CT image. 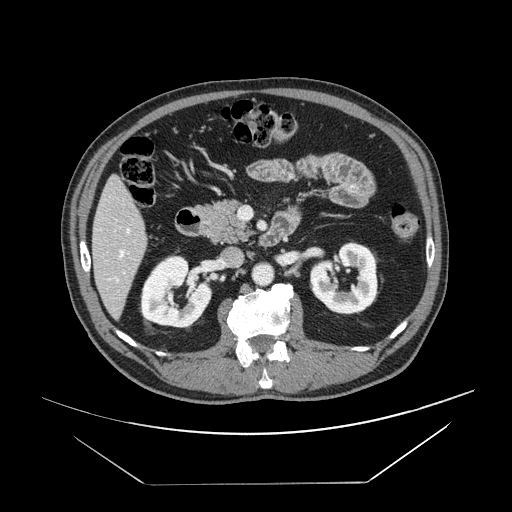

Segmented structures:
- pancreas: [x1=196, y1=199, x2=254, y2=244]